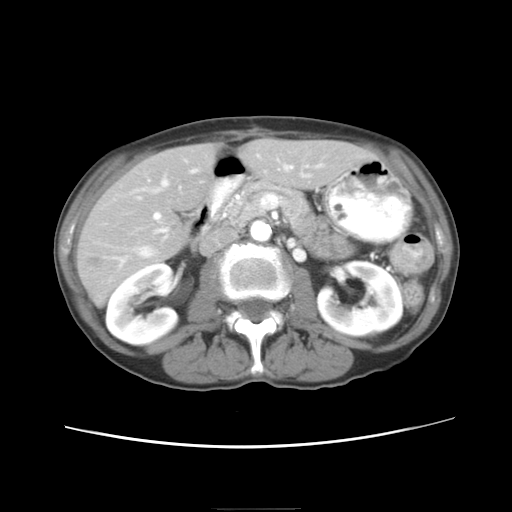 512x512. Abdomen. CT slice.

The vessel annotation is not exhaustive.
hepatic vessel: x1=140 y1=246 x2=150 y2=255, x1=284 y1=164 x2=291 y2=169, x1=138 y1=197 x2=140 y2=198, x1=301 y1=174 x2=306 y2=175, x1=153 y1=213 x2=159 y2=218, x1=159 y1=228 x2=166 y2=231, x1=161 y1=180 x2=167 y2=185